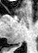 MRI. Medial temporal lobe. Image size 38x53.

{"posterior_hippocampus": ["x1=9 y1=46 x2=12 y2=48"]}